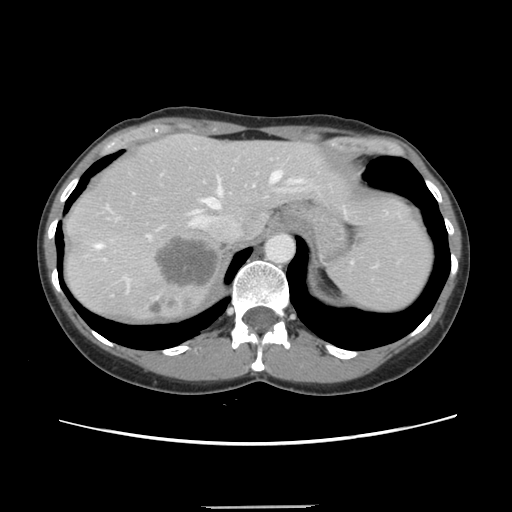 CT slice.

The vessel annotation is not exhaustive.
hepatic_vessel:
  - <bbox>146, 235, 150, 239</bbox>
  - <bbox>270, 170, 280, 181</bbox>
  - <bbox>203, 198, 219, 208</bbox>
  - <bbox>217, 177, 221, 194</bbox>
  - <bbox>93, 244, 101, 249</bbox>
  - <bbox>291, 179, 302, 182</bbox>
  - <bbox>190, 215, 201, 225</bbox>
  - <bbox>123, 277, 127, 290</bbox>
  - <bbox>191, 211, 198, 214</bbox>
liver_tumor:
  - <bbox>156, 237, 219, 286</bbox>